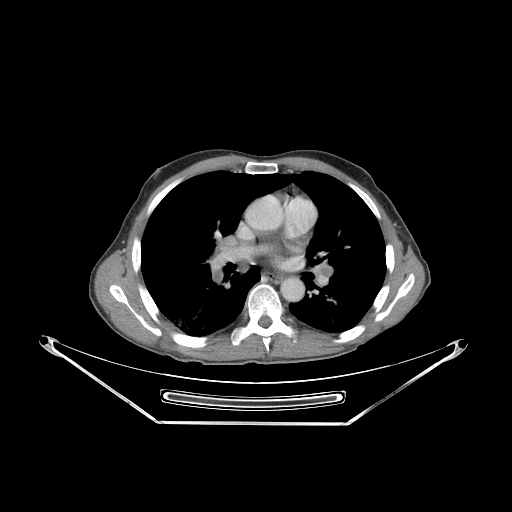

CT slice. Image size 512x512.

Bone at (x1=386, y1=245, x2=394, y2=271), (x1=148, y1=181, x2=177, y2=212), (x1=350, y1=184, x2=379, y2=217), (x1=132, y1=239, x2=140, y2=277), (x1=374, y1=274, x2=414, y2=320), (x1=233, y1=284, x2=292, y2=350), (x1=110, y1=285, x2=165, y2=335), (x1=246, y1=162, x2=276, y2=173), (x1=173, y1=334, x2=206, y2=347), (x1=335, y1=326, x2=364, y2=342).
Lung at (x1=141, y1=171, x2=385, y2=335).